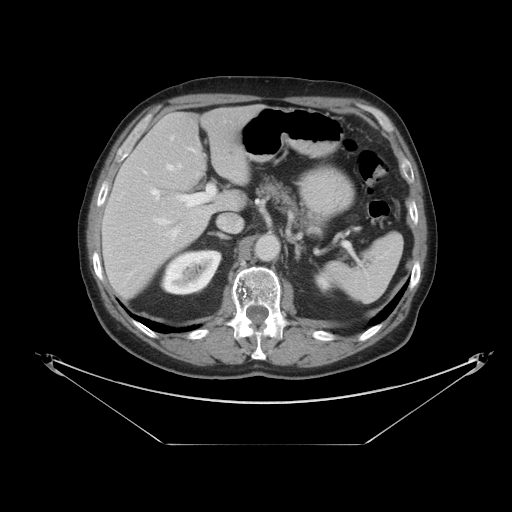

Computed tomography.

spleen: left=328, top=233, right=402, bottom=302